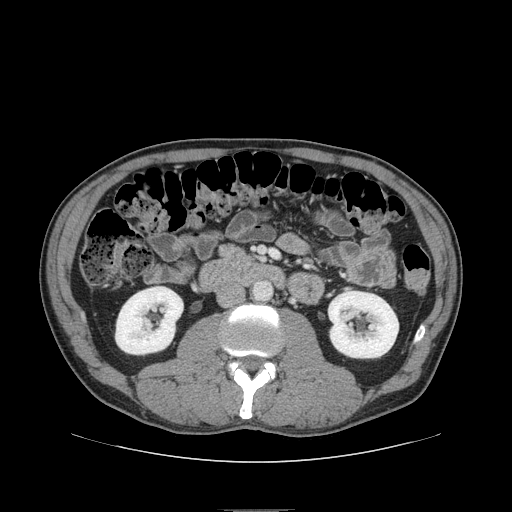

Abdomen. Computed tomography.
The pancreas is bounded by (x1=219, y1=244, x2=242, y2=257).